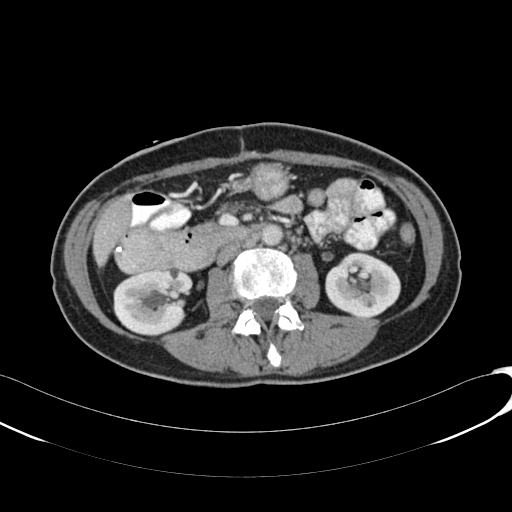

512x512 px. Computed tomography. Segmented structures:
• liver: {"x1": 93, "y1": 194, "x2": 131, "y2": 263}
• kidney: {"x1": 326, "y1": 254, "x2": 399, "y2": 317}, {"x1": 114, "y1": 270, "x2": 184, "y2": 334}